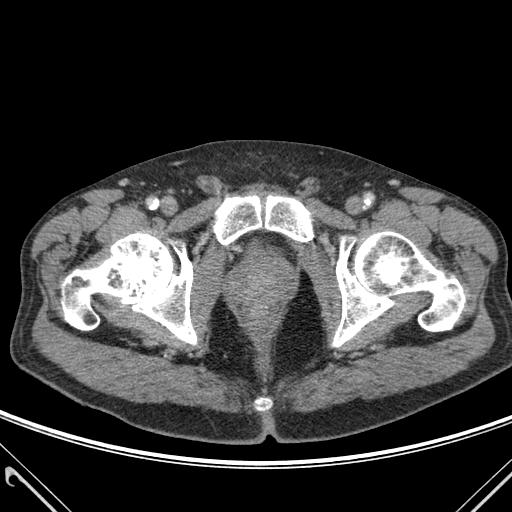 512x512 | CT slice
4 bone regions are bounded by <box>214,196,313,244</box>, <box>256,398,270,409</box>, <box>62,233,196,344</box>, <box>333,232,464,346</box>.